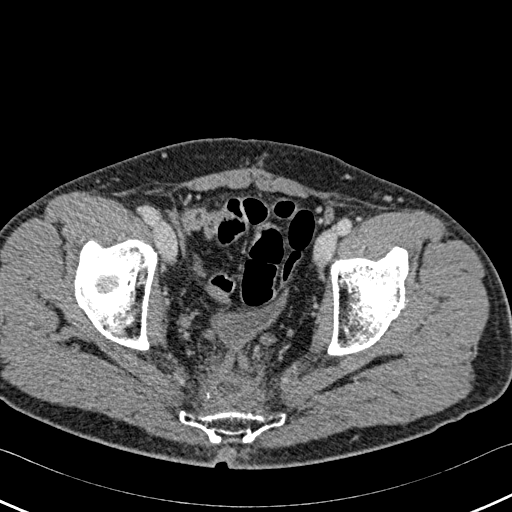 CT image
3 bone regions are located at <box>179,411,285,442</box>, <box>75,240,156,349</box>, <box>328,247,407,354</box>.